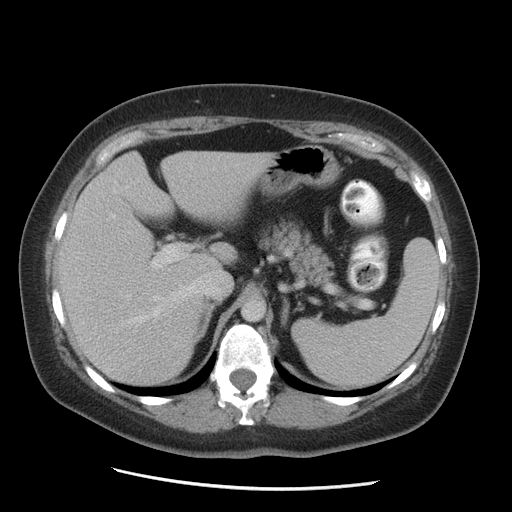
Liver, Computed tomography
Segmented structures:
- liver: box(57, 153, 232, 384); box(210, 247, 229, 258); box(161, 152, 270, 215)